CT image
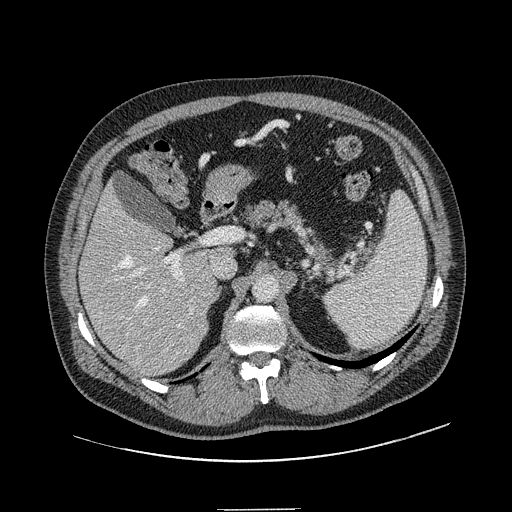
The pancreatic tumor is located at [x1=316, y1=250, x2=330, y2=269]. The pancreas appears at [x1=243, y1=202, x2=339, y2=271].